CT image

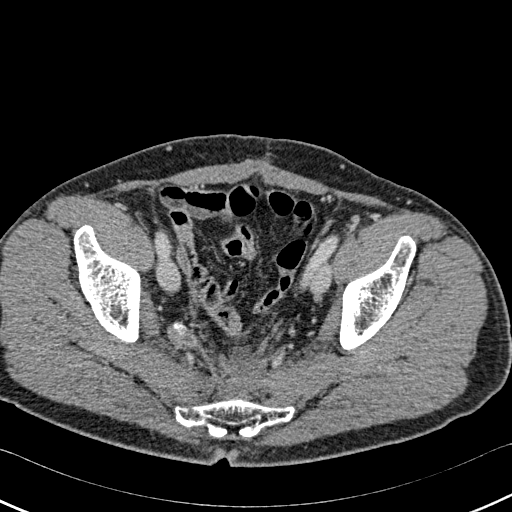

<segmentation>
  <bone>(74, 225, 139, 342), (340, 236, 415, 349), (175, 399, 294, 436)</bone>
</segmentation>